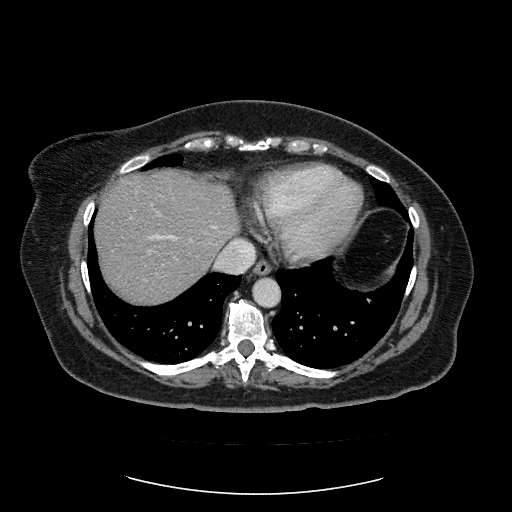 CT image, Image size 512x512, Abdomen
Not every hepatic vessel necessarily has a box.
<segmentation>
  <hepatic_vessel>left=151, top=203, right=153, bottom=206; left=130, top=217, right=132, bottom=219; left=189, top=239, right=191, bottom=241; left=147, top=250, right=151, bottom=252; left=157, top=212, right=161, bottom=215; left=149, top=234, right=174, bottom=238</hepatic_vessel>
</segmentation>